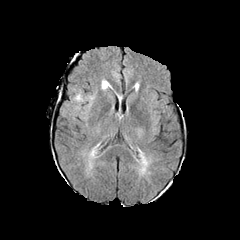
FLAIR MRI.
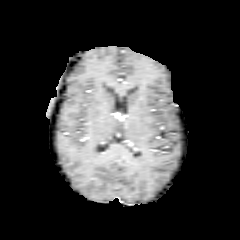
T1-weighted MR image.
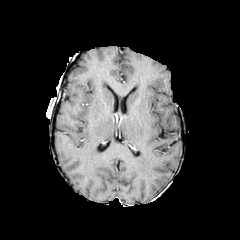
Post-contrast T1-weighted MR image.
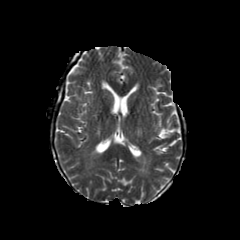
T2-weighted MR of the same slice.
Head. 240x240.
The edema is at [90, 147, 97, 157].